Slice 21 of 34; Image size 32x48; Medial temporal lobe; Magnetic resonance 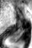 The posterior hippocampus is at l=9, t=29, r=23, b=42.